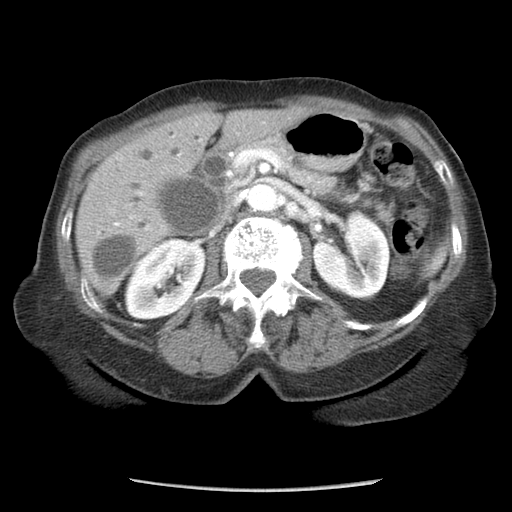 CT slice

<segmentation>
  <pancreas>[x1=215, y1=153, x2=241, y2=179], [x1=257, y1=139, x2=340, y2=196]</pancreas>
</segmentation>